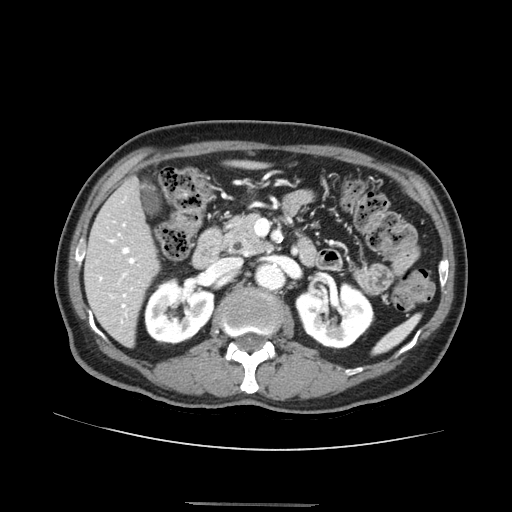
CT scan slice

The pancreas lies within region(227, 215, 269, 254).